FLAIR magnetic resonance.
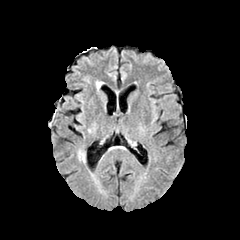
T1-weighted magnetic resonance.
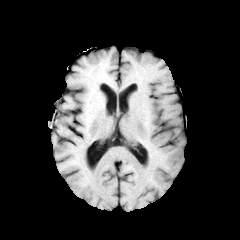
Post-contrast T1-weighted MRI.
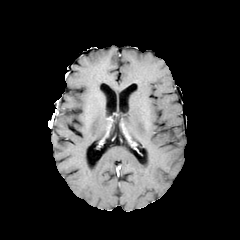
T2-weighted MR.
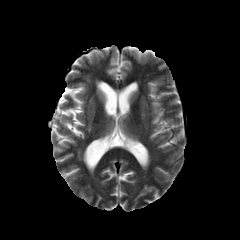
Image size 240x240.
edema: (74,95,84,124)